Field of view 33 mm wide, 1.00 mm slice spacing | Medial temporal lobe | Slice 11 of 26 | MRI
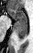 Posterior hippocampus at x1=15 y1=20 x2=27 y2=40.
Anterior hippocampus at x1=8 y1=8 x2=26 y2=20.